Slice 36/155.
FLAIR MRI.
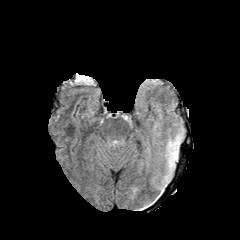
T1-weighted MR.
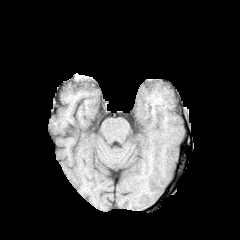
Post-contrast T1-weighted MRI.
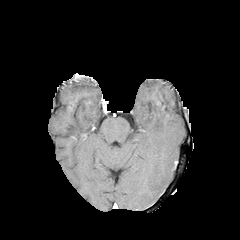
T2-weighted MR image.
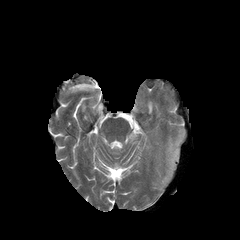
edema: <bbox>168, 150, 178, 164</bbox>